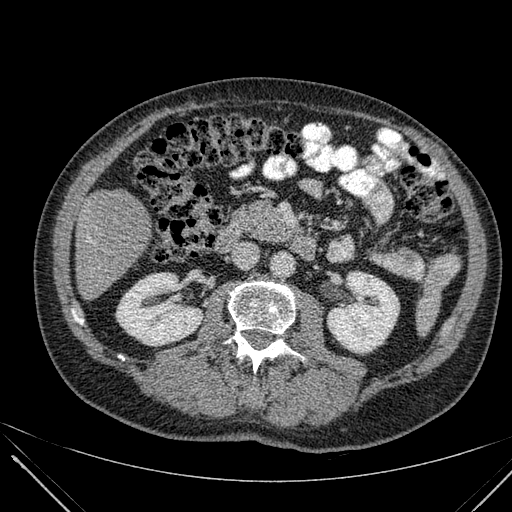

Abdomen, CT scan slice
* liver: <box>76,190,153,299</box>
* kidney: <box>327,272,399,352</box>, <box>116,273,201,345</box>